CT scan slice
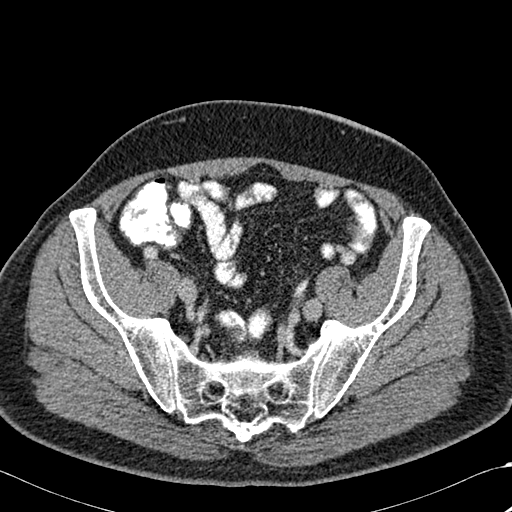

Bone: box(69, 208, 430, 441).